FLAIR MR image.
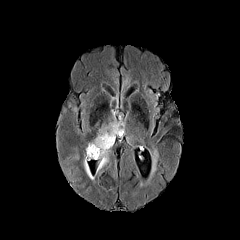
T1-weighted magnetic resonance.
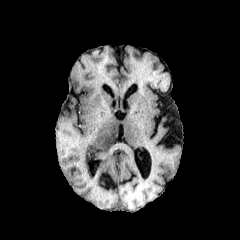
Post-contrast T1-weighted MR.
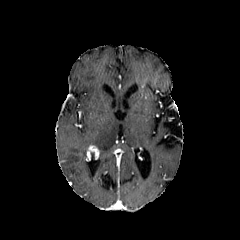
T2-weighted MRI.
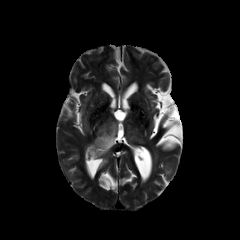
Head; 240x240
Edema: (left=82, top=159, right=93, bottom=179), (left=92, top=122, right=118, bottom=171).
Enhancing tumor: (left=87, top=146, right=99, bottom=160).